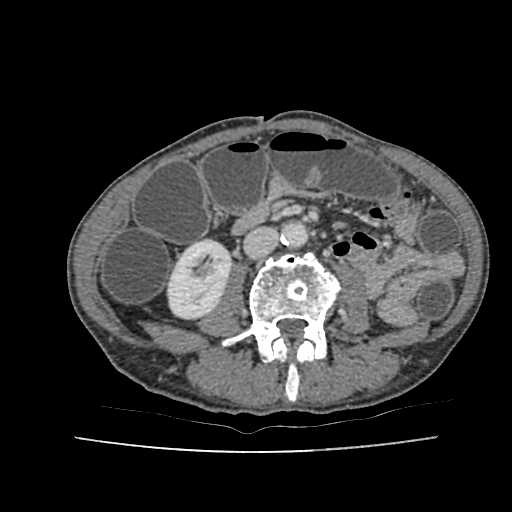
Computed tomography, 512x512 px, Abdomen

<segmentation>
  <kidney>[168,240,230,318]</kidney>
</segmentation>